Abdomen | Slice 30/40 | CT scan slice | 512x512
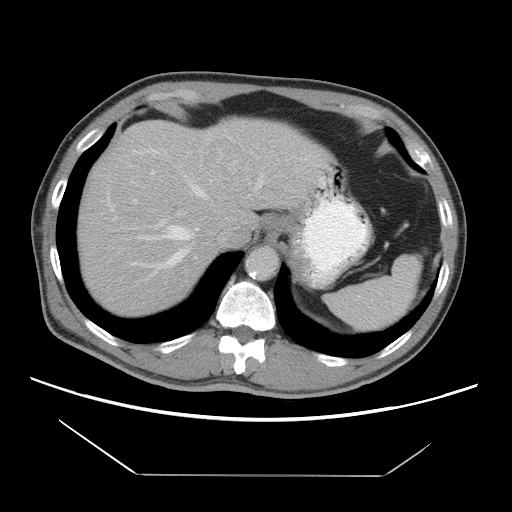 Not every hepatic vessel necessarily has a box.
partial: true
liver_tumor:
  - x1=200, y1=136, x2=244, y2=180
hepatic_vessel:
  # 15 of 20 shown
  - x1=304, y1=158, x2=309, y2=159
  - x1=244, y1=195, x2=251, y2=198
  - x1=155, y1=220, x2=166, y2=229
  - x1=138, y1=226, x2=193, y2=240
  - x1=177, y1=212, x2=185, y2=214
  - x1=151, y1=149, x2=157, y2=153
  - x1=134, y1=150, x2=148, y2=152
  - x1=256, y1=174, x2=263, y2=188
  - x1=151, y1=170, x2=154, y2=177
  - x1=277, y1=159, x2=279, y2=163
  - x1=188, y1=180, x2=206, y2=198
  - x1=319, y1=177, x2=325, y2=185
  - x1=132, y1=246, x2=188, y2=275
  - x1=131, y1=227, x2=137, y2=229
  - x1=133, y1=199, x2=137, y2=203